Liver. CT scan slice.

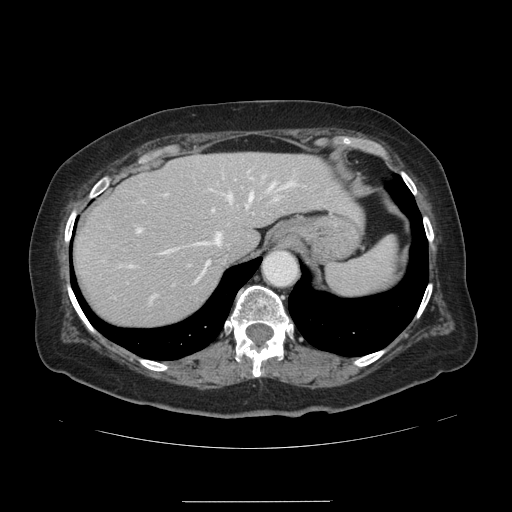 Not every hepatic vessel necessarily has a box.
<segmentation>
  <hepatic_vessel>197,232,218,243; 227,193,231,200; 282,183,291,187; 128,265,132,267; 212,208,213,210; 245,193,252,205; 268,183,274,190; 158,249,170,253; 136,228,141,232; 165,193,166,195; 149,295,155,303</hepatic_vessel>
</segmentation>